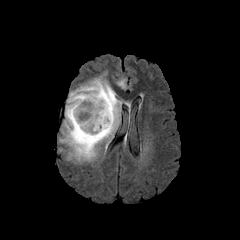
FLAIR MR.
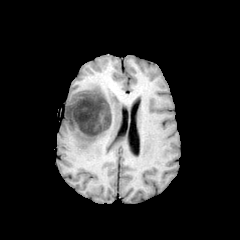
T1-weighted MR.
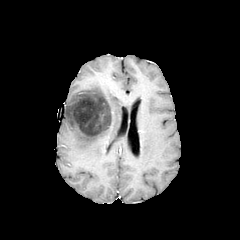
Same slice, post-contrast T1-weighted MR.
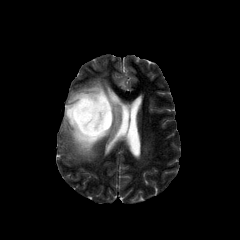
Same slice, T2-weighted MR image.
<segmentation>
  <edema>60, 79, 125, 160</edema>
  <non-enhancing_tumor_core>66, 92, 113, 144; 90, 79, 114, 96</non-enhancing_tumor_core>
</segmentation>